Slice index 27, CT image, Field of view 389x389 mm, Abdomen
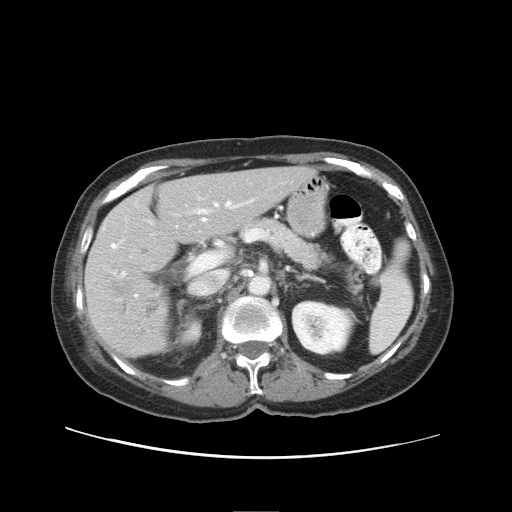

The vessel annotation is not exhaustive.
Annotated regions:
- liver tumor: [107,262,162,312]
- hepatic vessel: [198,198,200,200], [225,199,255,208], [214,203,218,208], [189,243,221,275], [112,244,117,248], [194,209,209,221]